Abdomen | Computed tomography
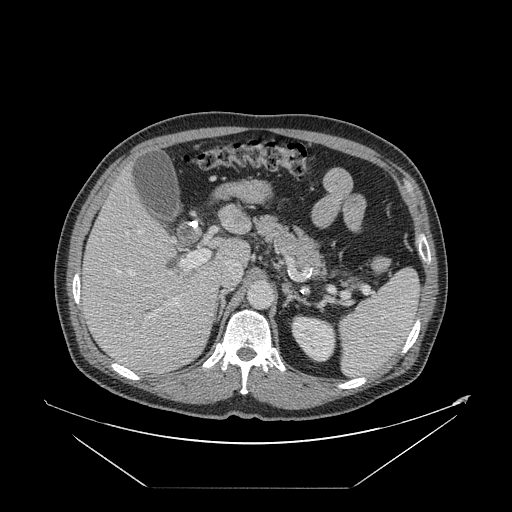 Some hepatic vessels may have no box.
11 hepatic vessel regions appear at 128 270 134 275, 127 322 132 325, 166 297 179 306, 180 249 209 270, 126 232 128 234, 116 270 119 273, 137 231 142 233, 218 254 241 279, 170 239 173 240, 210 288 215 291, 148 310 158 317.